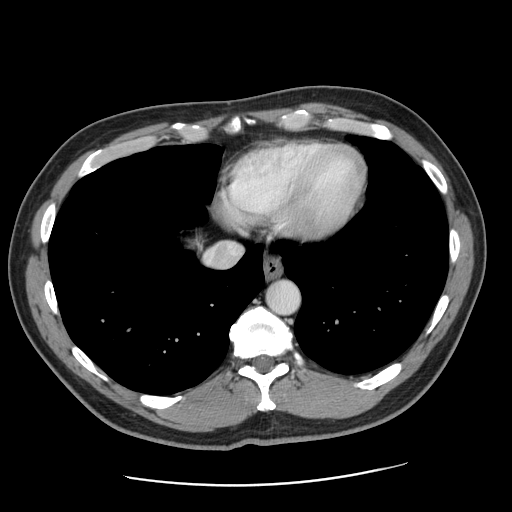
Image size 512x512; Computed tomography
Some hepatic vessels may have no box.
Annotated regions:
- hepatic vessel: [203, 244, 241, 267]